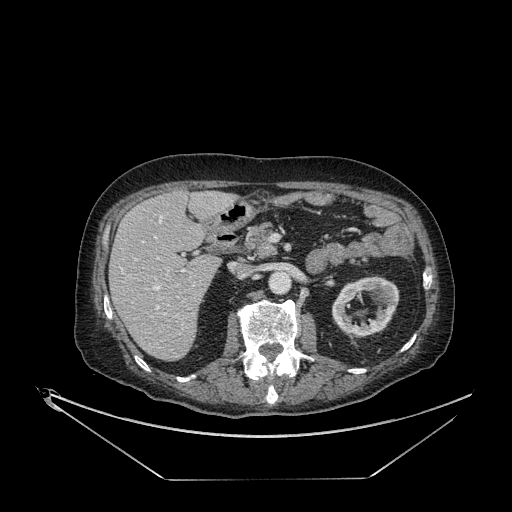

CT scan slice
liver:
  - x1=110, y1=192, x2=236, y2=361
kidney:
  - x1=332, y1=277, x2=398, y2=336